240x240 px. Slice index 122.
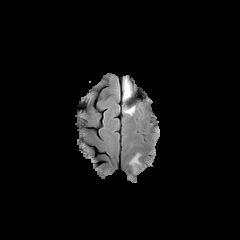
FLAIR MR.
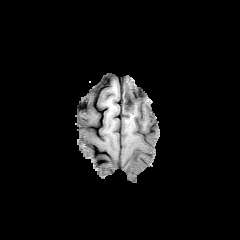
T1-weighted magnetic resonance of the same slice.
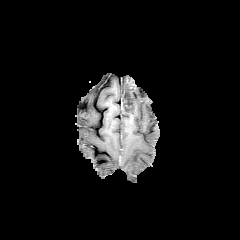
Post-contrast T1-weighted MRI.
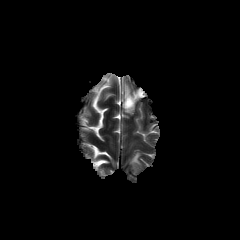
Same slice, T2-weighted MR.
Annotated regions:
* edema: {"x1": 129, "y1": 152, "x2": 141, "y2": 173}, {"x1": 122, "y1": 108, "x2": 133, "y2": 115}, {"x1": 122, "y1": 80, "x2": 129, "y2": 100}